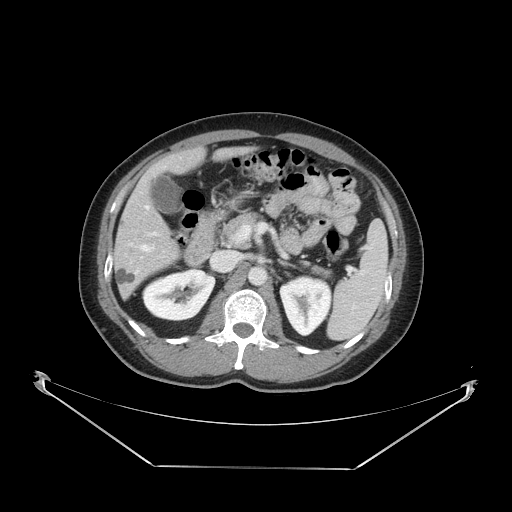 CT scan slice; 512x512 px; Liver
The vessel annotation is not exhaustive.
hepatic_vessel:
  - <bbox>148, 232, 156, 234</bbox>
  - <bbox>141, 246, 153, 251</bbox>